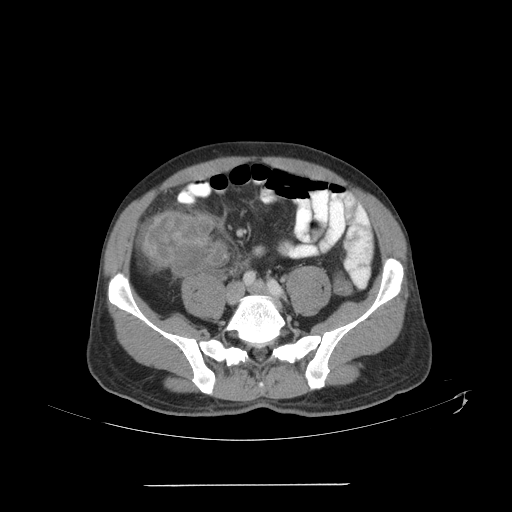

CT image

The colon tumor is at 141:212:228:275.